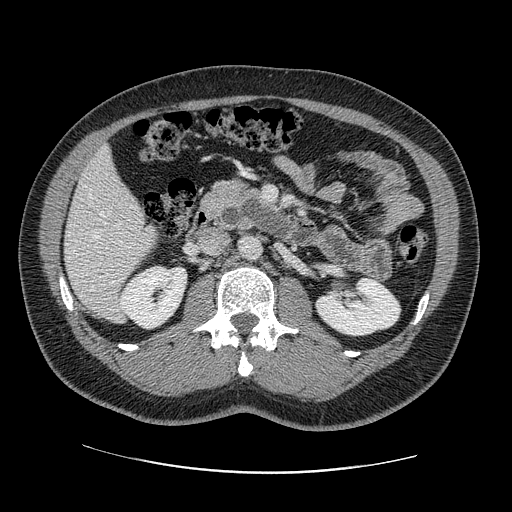

CT image.

{
  "pancreas": [
    "199, 178, 260, 230"
  ]
}